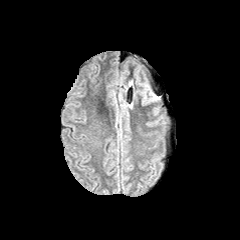
FLAIR MR.
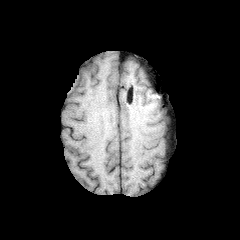
T1-weighted MR.
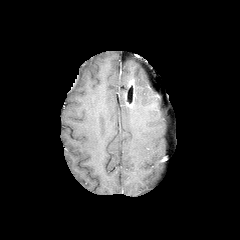
Post-contrast T1-weighted MRI of the same slice.
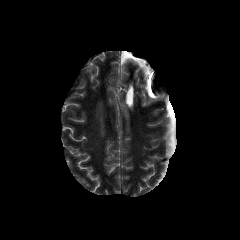
T2-weighted MR of the same slice.
Head; 240x240
Edema — 136, 81, 156, 104.